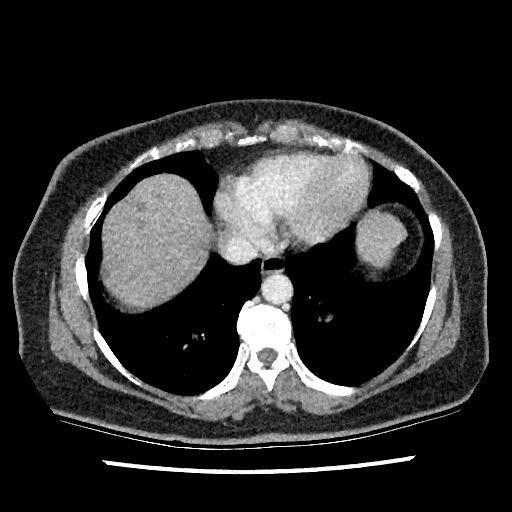
512x512; CT
Liver — 103, 174, 208, 306; 358, 214, 405, 264.
Hepatic lesion — 138, 202, 146, 210.